CT slice; Field of view 406 mm wide, 8.00 mm slice spacing 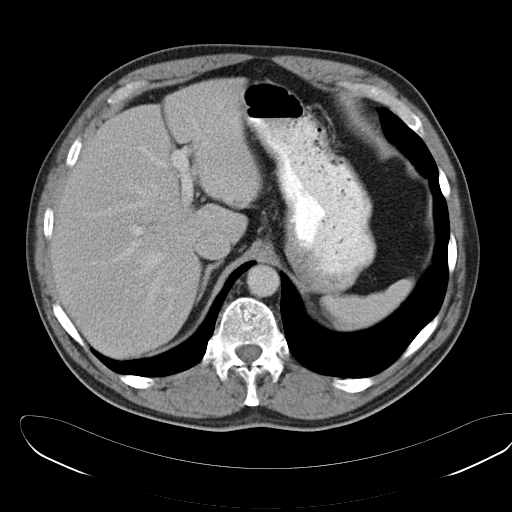

Spleen: bbox=[325, 279, 412, 329].